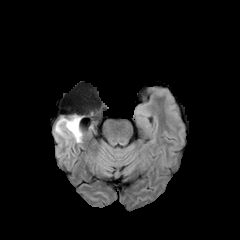
FLAIR MRI.
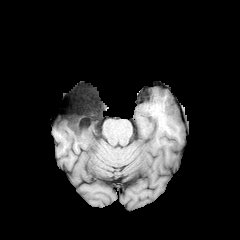
T1-weighted MR image.
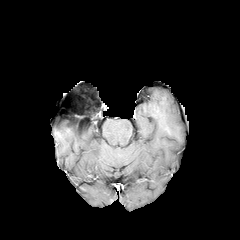
Post-contrast T1-weighted MRI of the same slice.
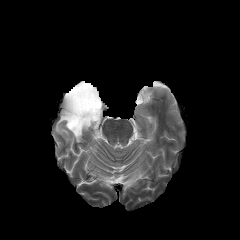
T2-weighted MR.
Head
<segmentation>
  <edema>box=[54, 118, 82, 147]</edema>
  <non-enhancing_tumor_core>box=[60, 114, 81, 129]</non-enhancing_tumor_core>
</segmentation>